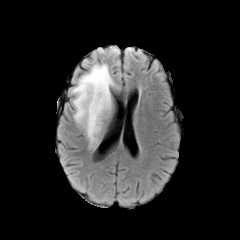
FLAIR MR.
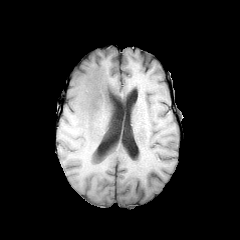
Same slice, T1-weighted MRI.
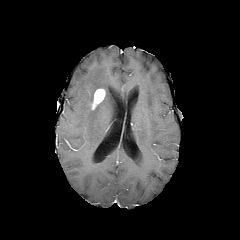
Post-contrast T1-weighted MR of the same slice.
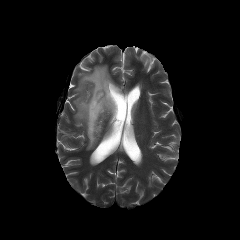
T2-weighted magnetic resonance.
<segmentation>
  <enhancing_tumor><box>90,88,105,109</box></enhancing_tumor>
  <edema><box>71,61,118,147</box></edema>
  <non-enhancing_tumor_core><box>103,85,115,99</box></non-enhancing_tumor_core>
</segmentation>